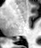 41x48 | MRI | Medial temporal lobe
Segmented structures:
* posterior hippocampus: <bbox>15, 39, 18, 40</bbox>